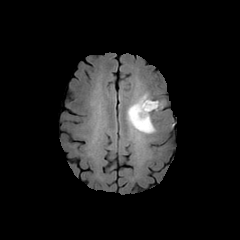
FLAIR MR.
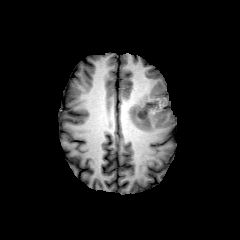
Same slice, T1-weighted MRI.
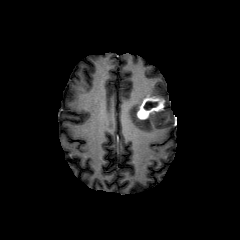
Post-contrast T1-weighted magnetic resonance.
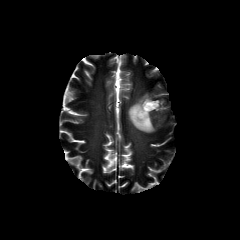
T2-weighted MR.
Edema: bounding box (127, 92, 159, 134).
Enhancing tumor: bounding box (136, 95, 164, 119).
Non-enhancing tumor core: bounding box (144, 101, 157, 109).